CT
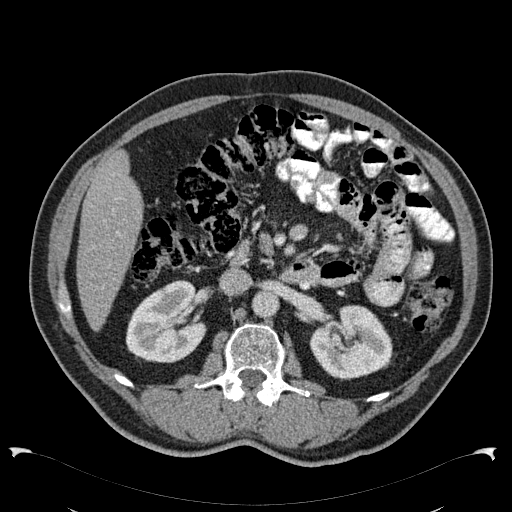

kidney:
  - {"x1": 310, "y1": 305, "x2": 391, "y2": 378}
  - {"x1": 126, "y1": 280, "x2": 209, "y2": 362}
liver:
  - {"x1": 77, "y1": 149, "x2": 143, "y2": 331}